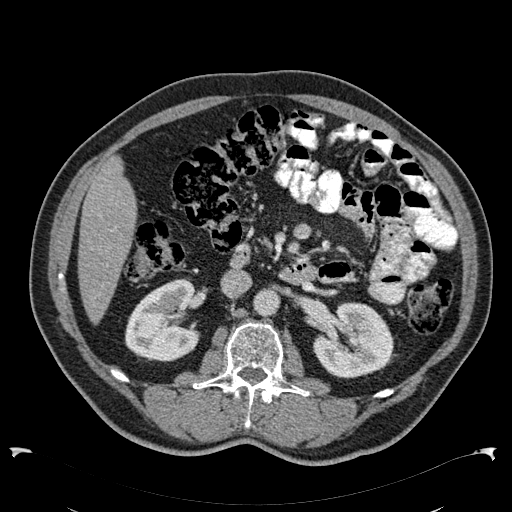

CT scan slice

The liver is at rect(78, 156, 137, 322). 2 kidney regions appear at rect(313, 303, 393, 377); rect(125, 279, 205, 361).